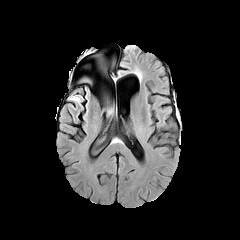
FLAIR magnetic resonance.
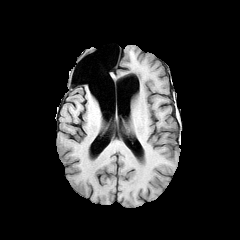
Same slice, T1-weighted MR image.
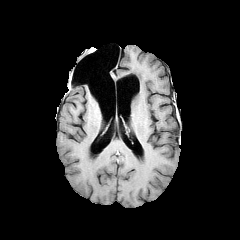
Post-contrast T1-weighted magnetic resonance.
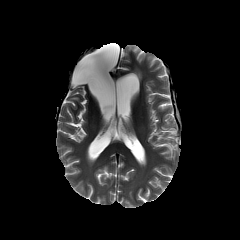
T2-weighted magnetic resonance.
Image size 240x240
Edema: [69,95,83,103].